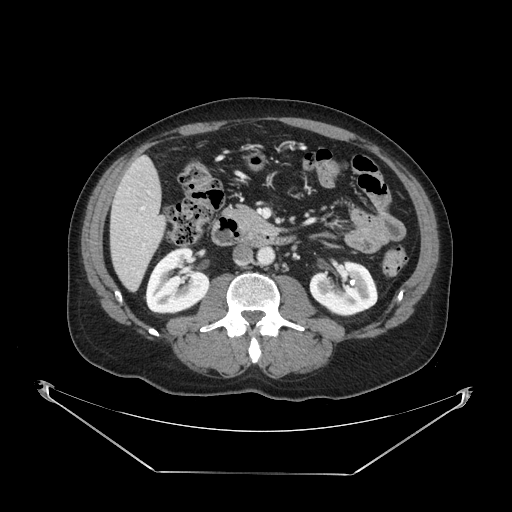

512x512 | CT

{
  "pancreas": [
    "<bbox>222, 204, 277, 235</bbox>"
  ]
}